240x240 px. Slice 85 of 155.
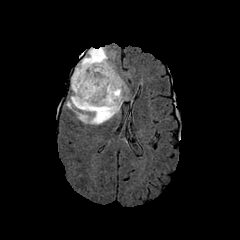
FLAIR MR image.
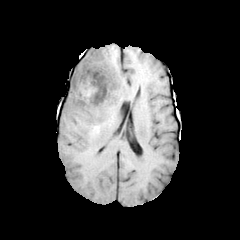
T1-weighted MR.
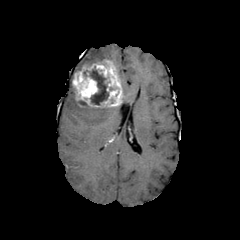
Post-contrast T1-weighted MR image.
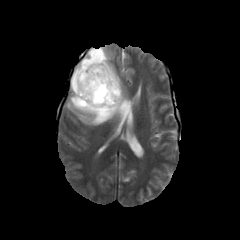
T2-weighted MRI.
Non-enhancing tumor core = <box>91,70,108,104</box>, <box>79,58,96,66</box>.
Enhancing tumor = <box>71,60,122,107</box>.
Edema = <box>84,47,110,61</box>, <box>66,85,120,125</box>.